CT scan slice, Slice index 53
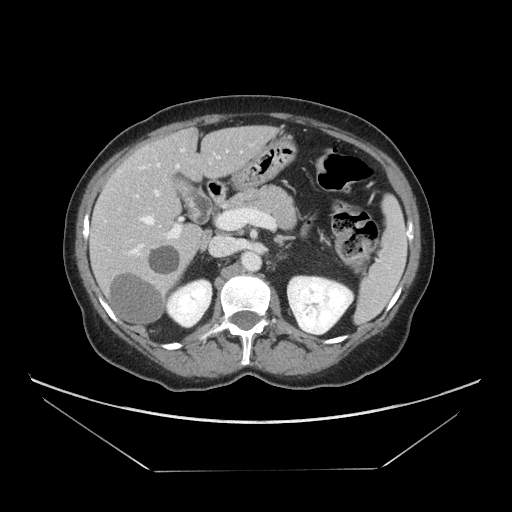

<segmentation>
  <pancreas>l=228, t=185, r=297, b=229</pancreas>
</segmentation>